Head, Slice 118/155
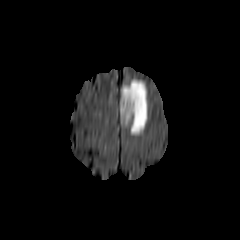
FLAIR MRI.
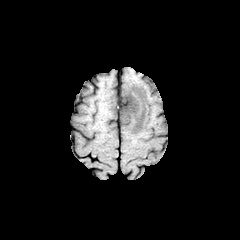
Same slice, T1-weighted MR.
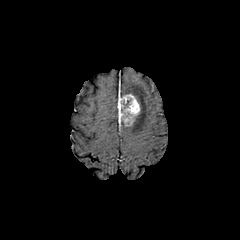
Post-contrast T1-weighted magnetic resonance.
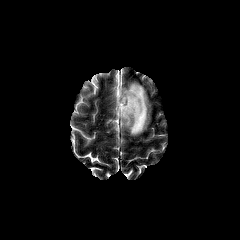
T2-weighted MRI of the same slice.
Edema: bounding box (x1=121, y1=79, x2=149, y2=135).
Enhancing tumor: bounding box (x1=118, y1=90, x2=140, y2=125).